Image size 512x512 | Computed tomography | Slice 287 of 466
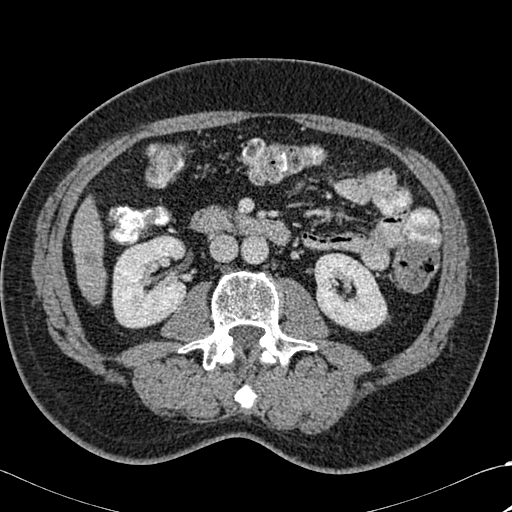

Bone: bounding box 180,271,316,369; 235,384,255,407.
Liver: bounding box 73,209,104,303.
Focal liver lesion: bounding box 80,251,99,266.
Kidney: bounding box 315,254,386,330; 113,237,185,327.